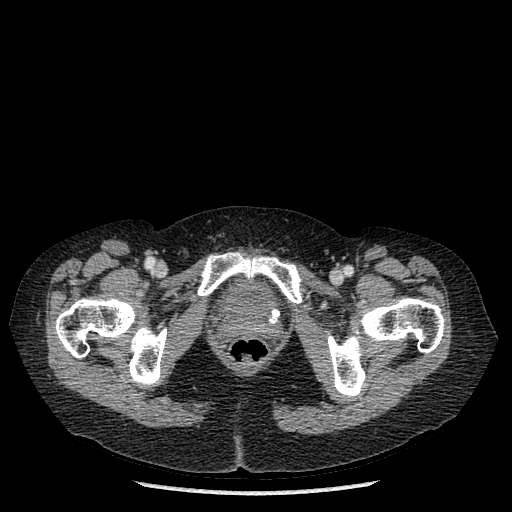

CT.

Bone = <box>197,252,302,303</box>, <box>54,297,166,386</box>, <box>327,298,444,397</box>.